Slice index 56 | Brain
FLAIR MRI.
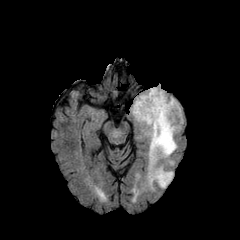
T1-weighted MR image.
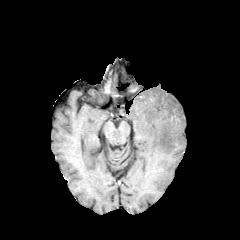
Post-contrast T1-weighted MR.
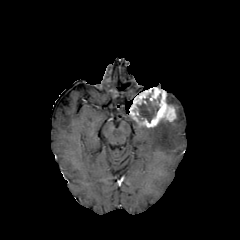
T2-weighted magnetic resonance.
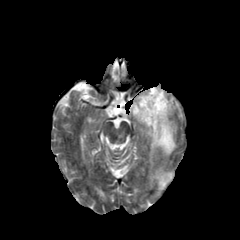
non-enhancing tumor core: region(137, 98, 158, 122) | edema: region(147, 120, 177, 164); region(149, 168, 172, 187); region(169, 97, 182, 120) | enhancing tumor: region(129, 87, 175, 128)